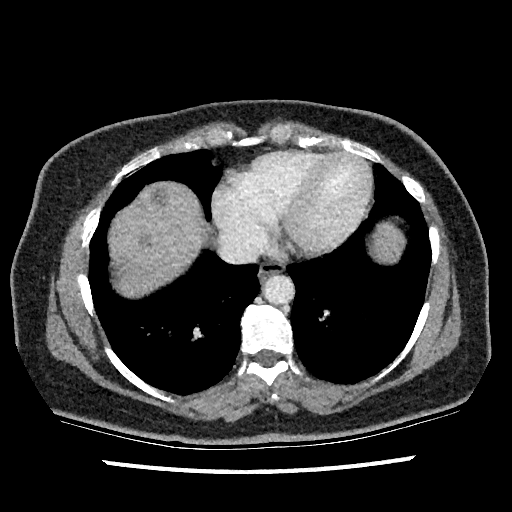

512x512 | CT scan slice
liver: (left=374, top=226, right=401, bottom=259), (left=109, top=182, right=202, bottom=294) | liver lesion: (left=141, top=236, right=149, bottom=245), (left=152, top=188, right=167, bottom=206)